512x512 px; Abdomen; Computed tomography

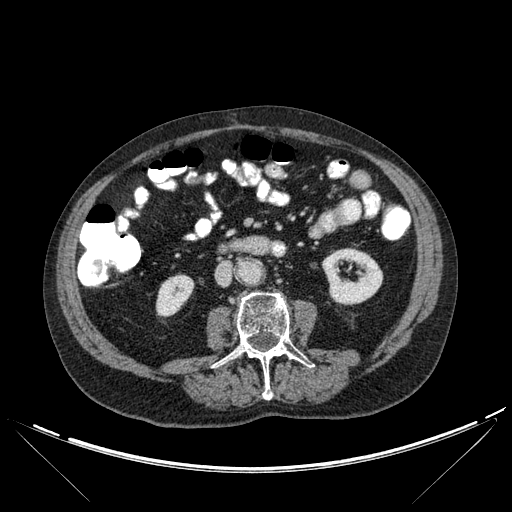 <segmentation>
  <kidney>box(156, 275, 193, 315); box(322, 249, 382, 304)</kidney>
  <bone>box(223, 292, 293, 399)</bone>
</segmentation>